Field of view 35 mm wide, 1.00 mm slice spacing; MRI slice; Slice index 19
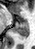
The posterior hippocampus appears at 13 21 28 36. The anterior hippocampus is located at 22 19 27 21.